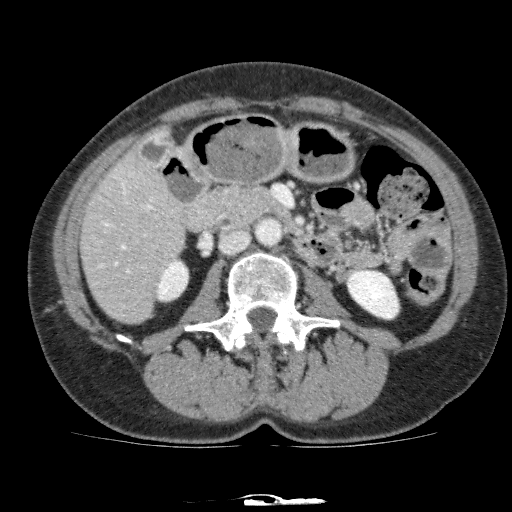

CT scan slice. Abdomen. Liver at [80,150,187,325].
Kidney at [348,271,397,318], [157,261,187,299].